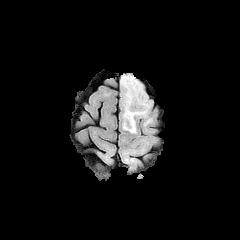
FLAIR MRI.
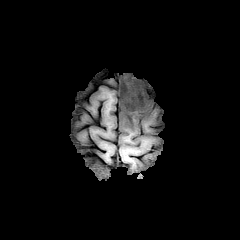
Same slice, T1-weighted MR.
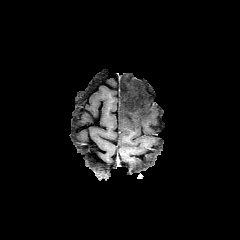
Post-contrast T1-weighted magnetic resonance.
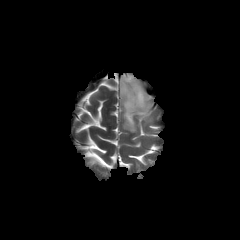
T2-weighted MR image of the same slice.
Head
The edema is located at l=120, t=74, r=152, b=133. 2 non-enhancing tumor core regions appear at l=120, t=148, r=135, b=161; l=126, t=128, r=135, b=145.